FLAIR MR.
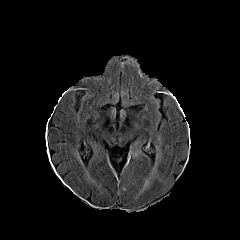
T1-weighted MR image.
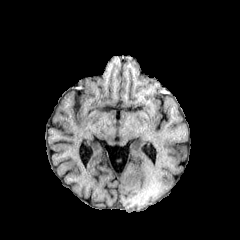
Post-contrast T1-weighted magnetic resonance.
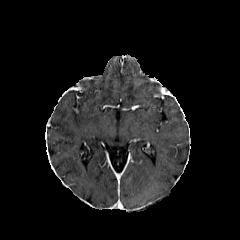
T2-weighted MR image.
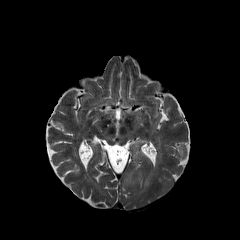
Head.
Edema = (139, 137, 161, 193).